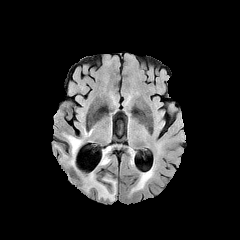
FLAIR MRI.
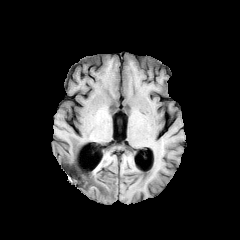
T1-weighted MR image of the same slice.
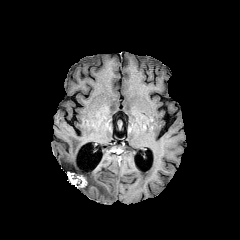
Post-contrast T1-weighted MRI.
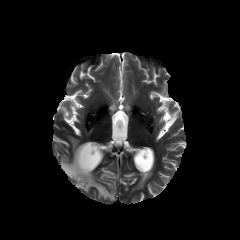
T2-weighted magnetic resonance of the same slice.
Head.
Segmented structures:
* non-enhancing tumor core: [64, 164, 83, 185], [83, 174, 91, 189]
* enhancing tumor: [78, 175, 85, 187]
* edema: [85, 172, 115, 200], [99, 146, 109, 165], [136, 168, 152, 187], [66, 136, 82, 165]